Image width 240 mm, Head, 240x240 px, Slice 67 of 155
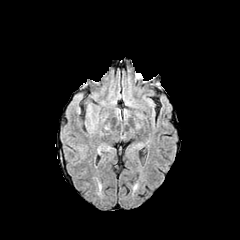
FLAIR MRI.
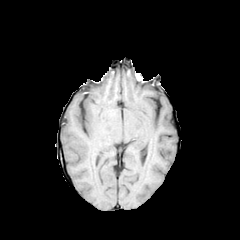
Same slice, T1-weighted MR image.
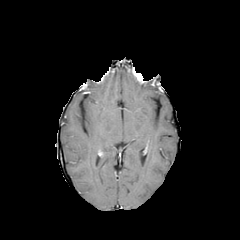
Post-contrast T1-weighted magnetic resonance.
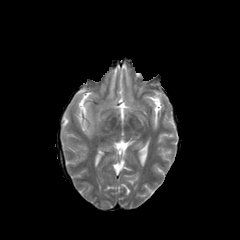
Same slice, T2-weighted MR.
<segmentation>
  <edema>bbox(85, 107, 92, 123)</edema>
</segmentation>